CT scan slice; Abdomen

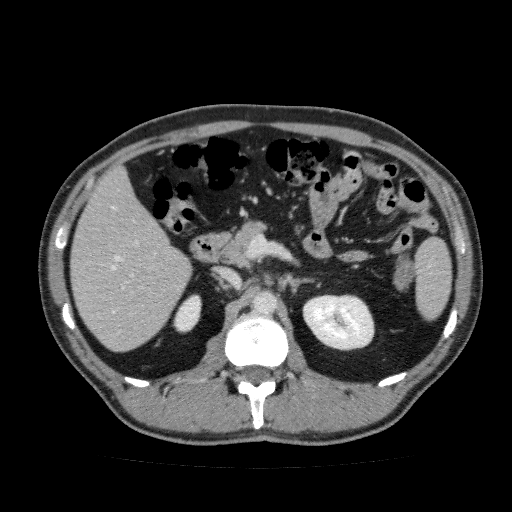
Segmented structures:
- liver: x1=69 y1=164 x2=189 y2=352
- kidney: x1=175 y1=296 x2=200 y2=330, x1=304 y1=296 x2=373 y2=348